CT scan slice, Field of view 351x351 mm

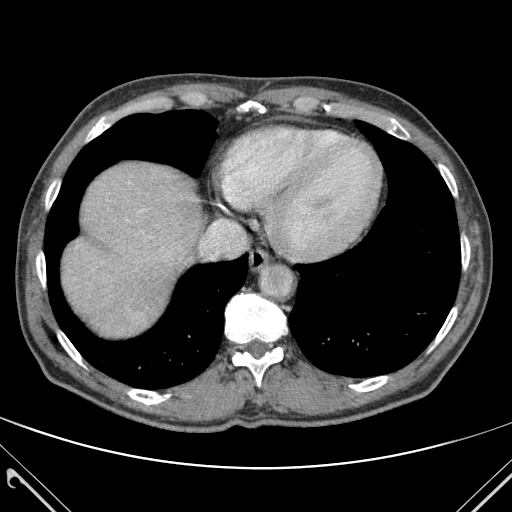
13 bone regions are located at x1=87 y1=117 x2=111 y2=139, x1=350 y1=376 x2=387 y2=391, x1=439 y1=165 x2=456 y2=195, x1=46 y1=179 x2=59 y2=209, x1=381 y1=118 x2=408 y2=138, x1=128 y1=389 x2=169 y2=404, x1=238 y1=101 x2=265 y2=112, x1=461 y1=237 x2=469 y2=267, x1=58 y1=331 x2=82 y2=365, x1=36 y1=252 x2=45 y2=286, x1=232 y1=347 x2=282 y2=385, x1=225 y1=294 x2=286 y2=342, x1=432 y1=308 x2=456 y2=348. 2 lung regions are located at x1=44 y1=110 x2=247 y2=388, x1=289 y1=120 x2=460 y2=376. The liver appears at x1=62 y1=163 x2=201 y2=337.